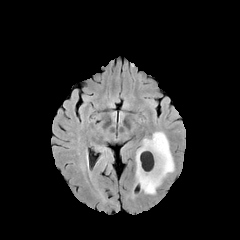
FLAIR MRI.
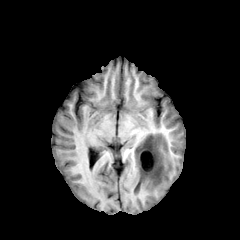
T1-weighted magnetic resonance.
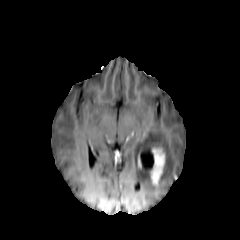
Post-contrast T1-weighted magnetic resonance of the same slice.
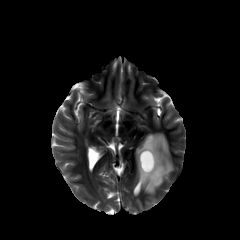
T2-weighted MRI of the same slice.
Brain
edema:
  - (x1=134, y1=132, x2=174, y2=194)
enhancing_tumor:
  - (x1=151, y1=148, x2=164, y2=185)